512x512 px; Abdomen; CT
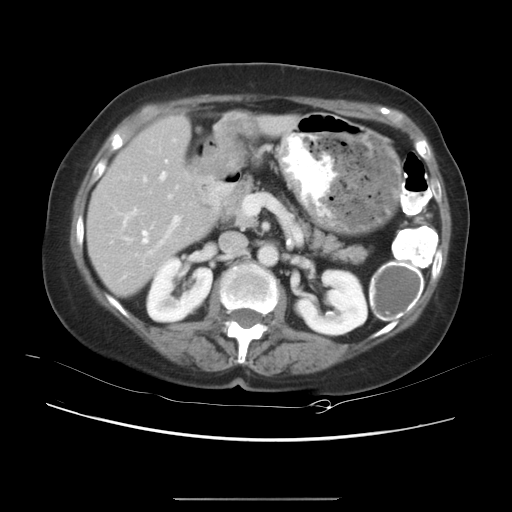
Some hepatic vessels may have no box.
13 hepatic vessel regions are located at (left=150, top=224, right=153, bottom=228), (left=142, top=262, right=143, bottom=265), (left=160, top=172, right=165, bottom=180), (left=142, top=230, right=148, bottom=243), (left=121, top=274, right=127, bottom=279), (left=164, top=160, right=167, bottom=161), (left=176, top=186, right=177, bottom=188), (left=146, top=215, right=180, bottom=255), (left=172, top=139, right=175, bottom=141), (left=123, top=238, right=132, bottom=242), (left=168, top=195, right=172, bottom=197), (left=143, top=176, right=146, bottom=181), (left=116, top=208, right=137, bottom=228). The liver tumor is located at (left=222, top=118, right=257, bottom=136).